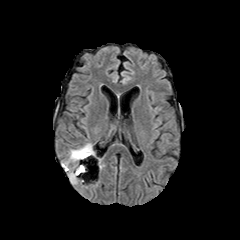
FLAIR magnetic resonance.
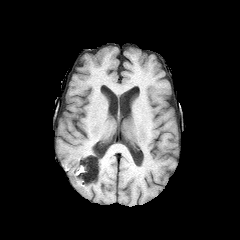
T1-weighted MR.
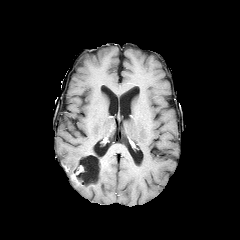
Post-contrast T1-weighted MRI.
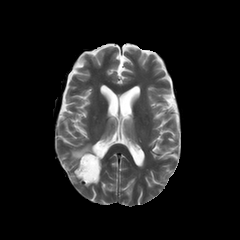
T2-weighted magnetic resonance.
240x240.
edema:
  - (61, 143, 93, 173)
  - (67, 172, 79, 183)
non-enhancing_tumor_core:
  - (74, 146, 96, 177)